FLAIR MRI.
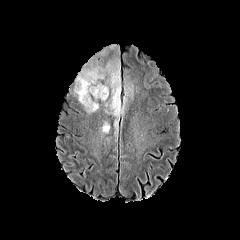
T1-weighted MR.
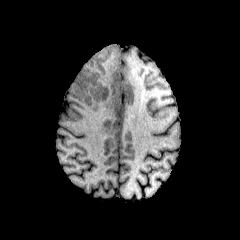
Post-contrast T1-weighted magnetic resonance.
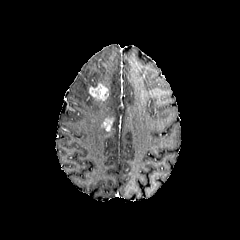
T2-weighted MR image.
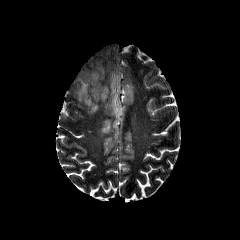
Brain
Edema = region(105, 61, 129, 126); region(74, 66, 105, 112).
Enhancing tumor = region(101, 118, 112, 131); region(89, 82, 108, 101).